CT slice; Field of view 409x409 mm 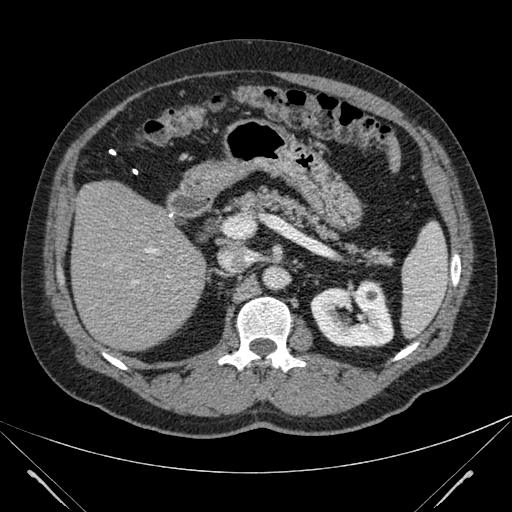 Liver: bounding box rect(70, 181, 205, 352); rect(387, 136, 395, 155).
Kidney: bounding box rect(311, 282, 392, 346).